Brain, 240x240
FLAIR MRI.
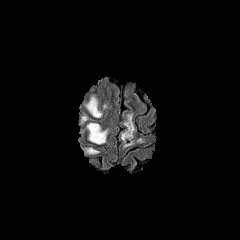
T1-weighted MR image.
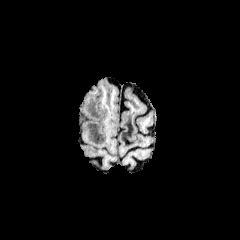
Post-contrast T1-weighted magnetic resonance.
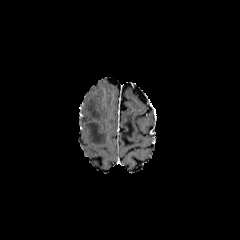
T2-weighted MRI.
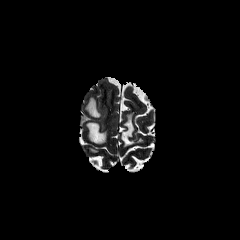
Edema = region(83, 95, 103, 117); region(83, 147, 99, 155); region(87, 123, 107, 144).